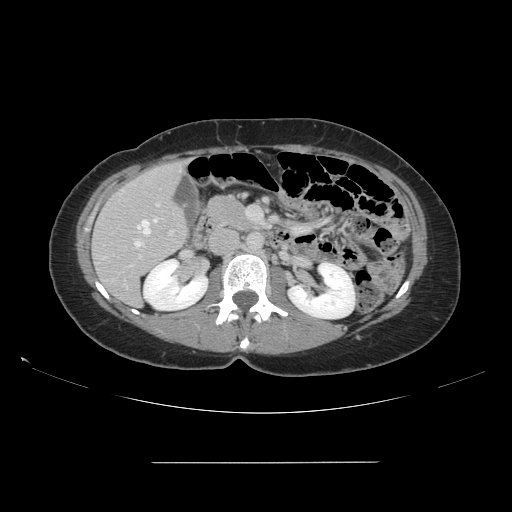

Abdomen, 512x512, CT image

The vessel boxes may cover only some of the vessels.
<segmentation>
  <hepatic_vessel>(left=139, top=255, right=140, bottom=258), (left=101, top=257, right=105, bottom=258), (left=137, top=220, right=149, bottom=234), (left=135, top=240, right=143, bottom=246), (left=156, top=203, right=159, bottom=205), (left=169, top=231, right=173, bottom=234), (left=154, top=218, right=158, bottom=221)</hepatic_vessel>
</segmentation>